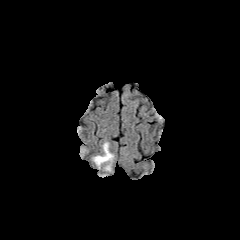
FLAIR MR.
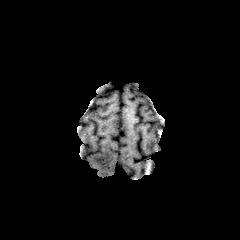
T1-weighted magnetic resonance.
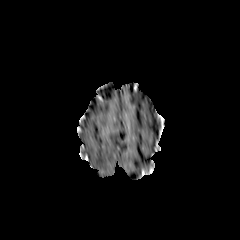
Post-contrast T1-weighted magnetic resonance of the same slice.
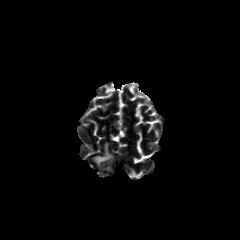
T2-weighted magnetic resonance of the same slice.
240x240 px
Edema = <bbox>93, 142, 113, 170</bbox>.